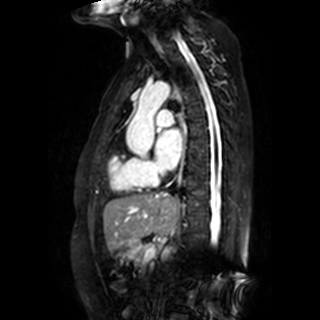
MR | Heart | 320x320
Left atrium at x1=155, y1=129, x2=182, y2=169.